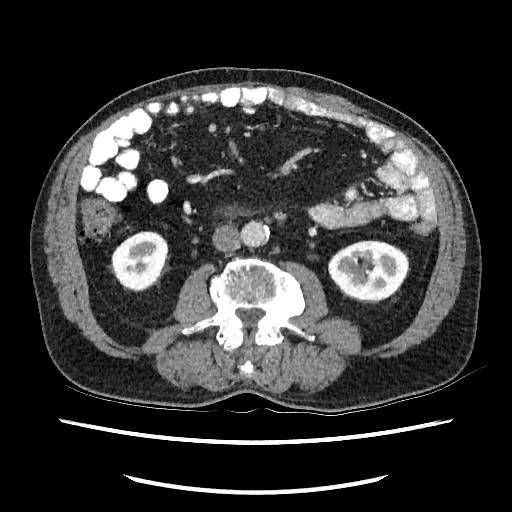
CT | Abdomen
* kidney: x1=112 y1=232 x2=167 y2=290, x1=328 y1=241 x2=408 y2=301